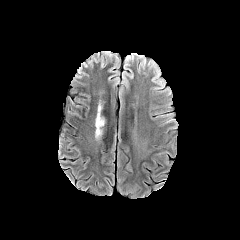
FLAIR MR.
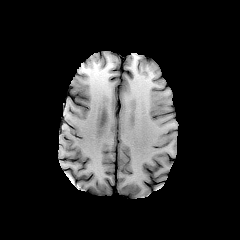
T1-weighted MR of the same slice.
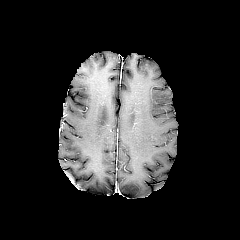
Post-contrast T1-weighted magnetic resonance.
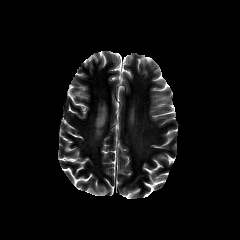
T2-weighted magnetic resonance.
Head, 240x240
Annotated regions:
* edema: (95,109,104,134)